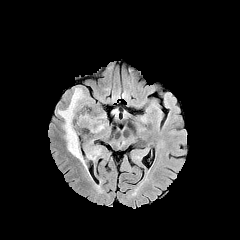
FLAIR MR image.
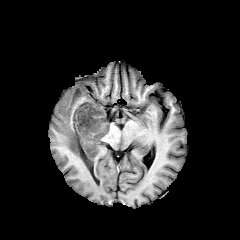
T1-weighted MRI of the same slice.
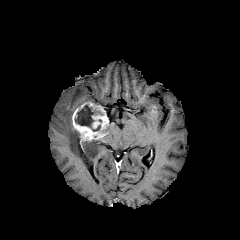
Post-contrast T1-weighted magnetic resonance.
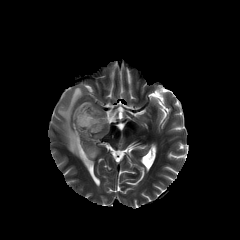
Same slice, T2-weighted magnetic resonance.
Image size 240x240
* enhancing tumor: bbox=[72, 102, 108, 140]
* edema: bbox=[85, 146, 102, 160]; bbox=[57, 87, 86, 169]
* non-enhancing tumor core: bbox=[75, 104, 102, 127]